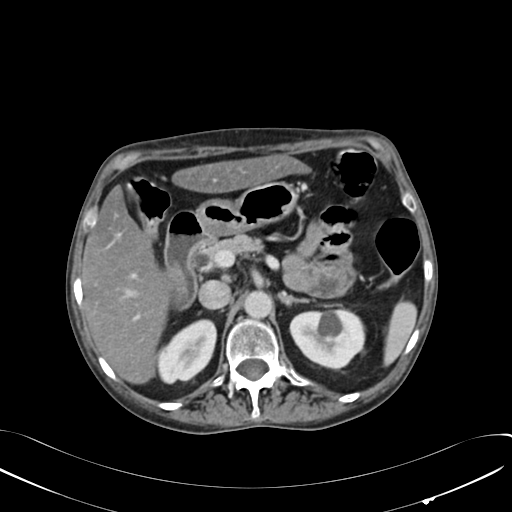

Computed tomography. 2 kidney regions are located at {"x1": 159, "y1": 321, "x2": 215, "y2": 381}, {"x1": 291, "y1": 311, "x2": 363, "y2": 367}. 2 liver regions appear at {"x1": 174, "y1": 154, "x2": 309, "y2": 192}, {"x1": 82, "y1": 185, "x2": 169, "y2": 383}.